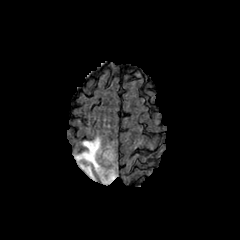
FLAIR MRI.
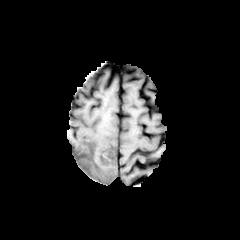
T1-weighted MRI.
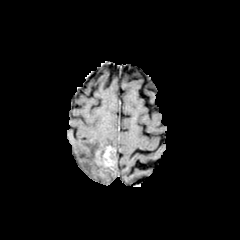
Post-contrast T1-weighted MR of the same slice.
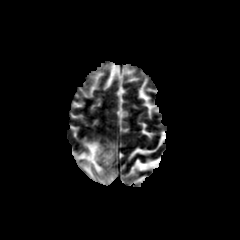
T2-weighted MR of the same slice.
Brain
The edema lies within (74, 137, 117, 184). The enhancing tumor is at (95, 146, 116, 170).